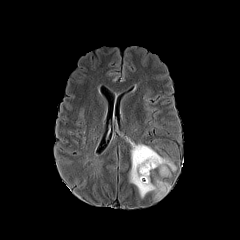
FLAIR MRI.
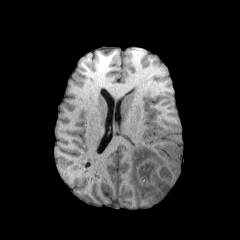
T1-weighted MR image of the same slice.
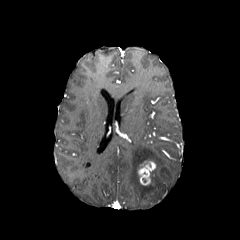
Post-contrast T1-weighted MR image of the same slice.
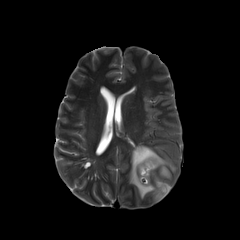
T2-weighted MRI.
Brain
{
  "enhancing_tumor": [
    "[137,159,155,186]"
  ],
  "edema": [
    "[129,143,176,200]"
  ]
}